FLAIR MR image.
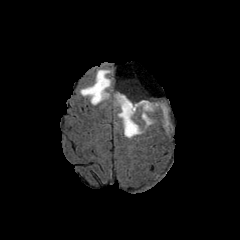
T1-weighted magnetic resonance.
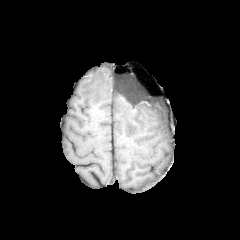
Post-contrast T1-weighted magnetic resonance.
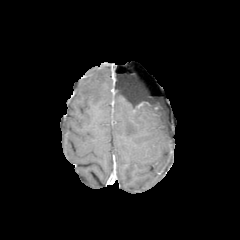
T2-weighted MRI.
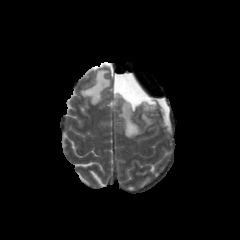
Brain
Annotated regions:
- non-enhancing tumor core: <bbox>120, 92, 164, 107</bbox>
- edema: <bbox>80, 62, 167, 138</bbox>